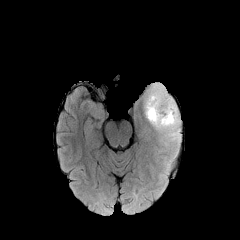
FLAIR MRI.
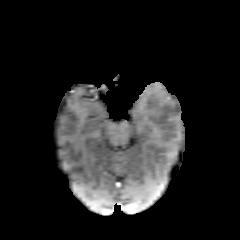
Same slice, T1-weighted MRI.
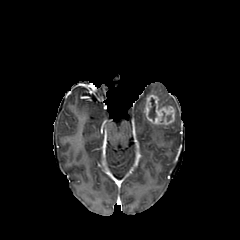
Post-contrast T1-weighted MR image.
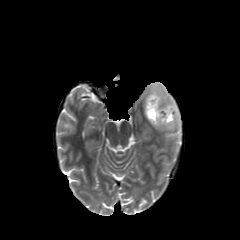
T2-weighted MR.
240x240 | Head
Edema: left=143, top=82, right=181, bottom=152; left=162, top=159, right=170, bottom=167.
Enhancing tumor: left=144, top=94, right=175, bottom=125.
Non-enhancing tumor core: left=149, top=98, right=155, bottom=118.